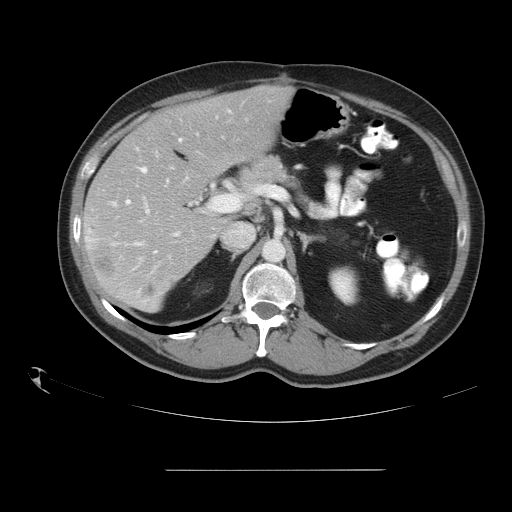 CT image, 512x512, Liver

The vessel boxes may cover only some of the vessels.
7 hepatic vessel regions are located at rect(126, 200, 129, 203); rect(145, 203, 149, 212); rect(165, 179, 168, 185); rect(140, 167, 146, 172); rect(179, 138, 181, 141); rect(228, 110, 230, 112); rect(173, 232, 178, 236). The liver tumor is located at rect(94, 246, 113, 275).